Head; Slice 97/155
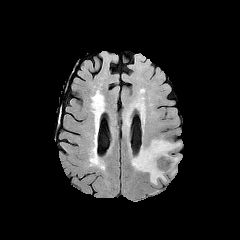
FLAIR magnetic resonance.
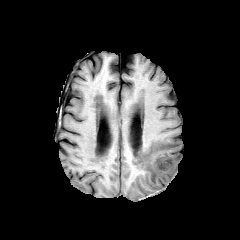
T1-weighted MR image.
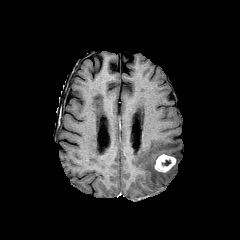
Same slice, post-contrast T1-weighted MR.
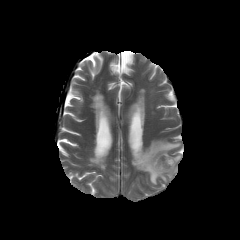
T2-weighted MRI of the same slice.
Edema: <box>131,140,180,184</box>.
Enhancing tumor: <box>153,153,175,173</box>.